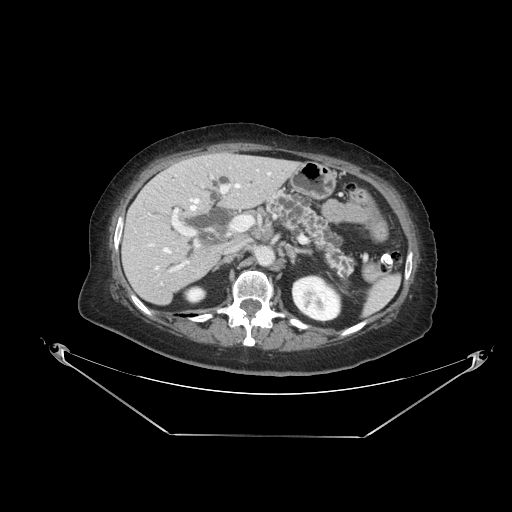 Image size 512x512, CT slice

The pancreas appears at [266, 192, 354, 275].